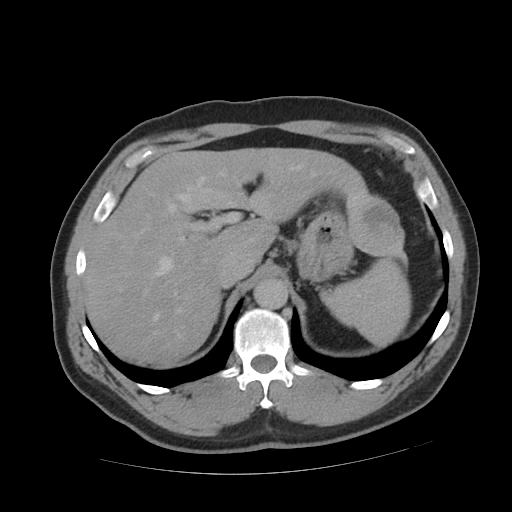

CT slice
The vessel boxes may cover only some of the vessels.
<segmentation>
  <liver_tumor>bbox=[350, 198, 401, 252]</liver_tumor>
  <hepatic_vessel>bbox=[174, 292, 175, 295]; bbox=[154, 257, 173, 275]; bbox=[169, 205, 175, 212]; bbox=[220, 173, 223, 174]; bbox=[179, 194, 189, 200]; bbox=[180, 237, 183, 240]; bbox=[176, 308, 180, 312]; bbox=[154, 315, 157, 320]; bbox=[291, 165, 302, 170]; bbox=[188, 177, 203, 190]</hepatic_vessel>
</segmentation>